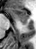

MRI slice; Medial temporal lobe
The posterior hippocampus is located at (20, 21, 26, 24). The anterior hippocampus is at (7, 8, 29, 20).